Computed tomography, Slice 25/40

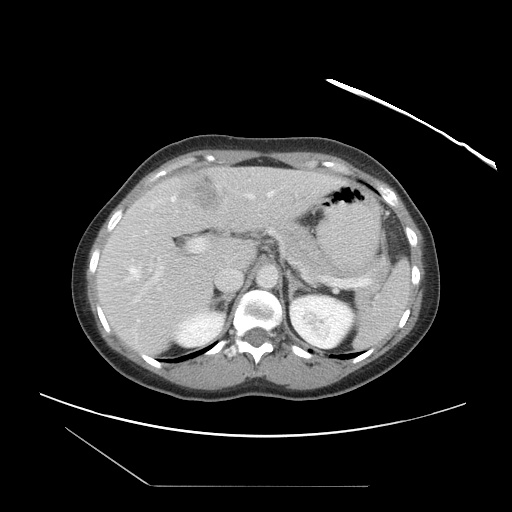 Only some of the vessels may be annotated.
Hepatic vessel at 134:266:163:301, 146:231:147:232, 132:329:136:339, 156:199:161:202, 268:191:273:196, 189:238:204:252, 138:320:139:321, 171:196:175:201, 126:262:142:281, 268:228:276:234, 218:268:240:289, 158:258:159:259, 245:193:254:198.
Liver tumor at 184:173:226:212.